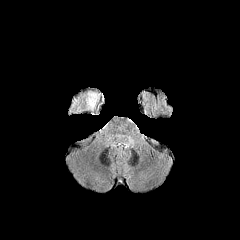
FLAIR MRI.
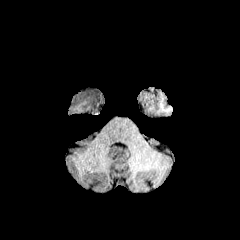
T1-weighted MR image of the same slice.
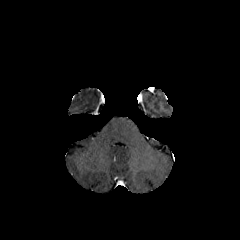
Post-contrast T1-weighted MR.
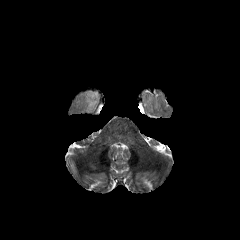
T2-weighted magnetic resonance.
240x240 px
Edema — bbox(87, 91, 99, 107).